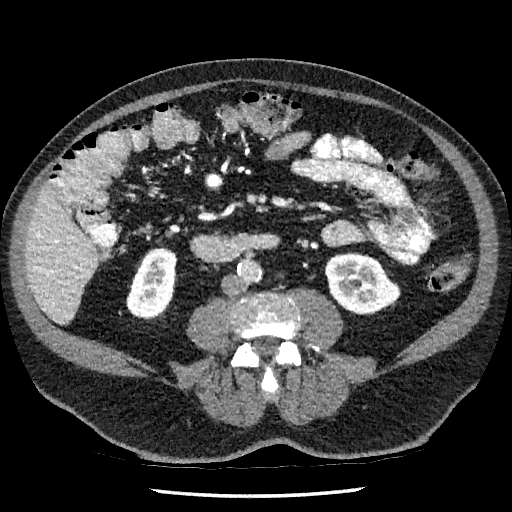
CT; Image size 512x512
{"liver": ["<bbox>26, 186, 97, 323</bbox>"], "kidney": ["<bbox>326, 254, 399, 313</bbox>", "<bbox>127, 250, 175, 317</bbox>"]}